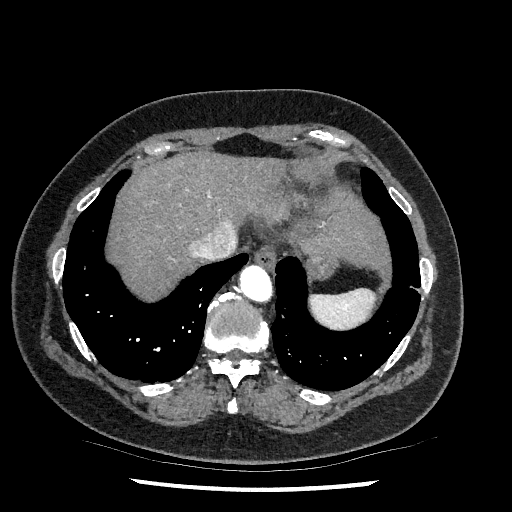 Computed tomography

2 liver regions appear at [302, 190, 389, 265], [112, 153, 283, 295].